MR, Hippocampus
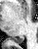 The posterior hippocampus is located at box(10, 36, 24, 43).